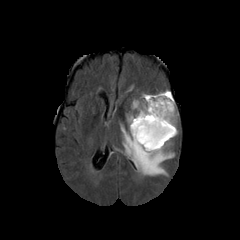
FLAIR MR image.
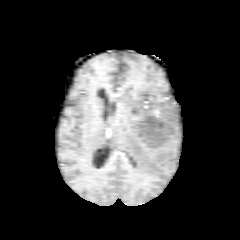
T1-weighted MRI of the same slice.
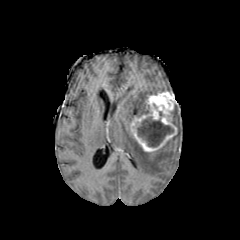
Post-contrast T1-weighted magnetic resonance.
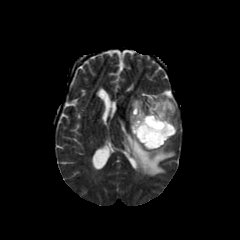
T2-weighted MRI.
Head. Image size 240x240.
Edema — bbox(127, 94, 148, 123); bbox(121, 125, 174, 175).
Non-enhancing tumor core — bbox(137, 117, 173, 146).
Enhancing tumor — bbox(130, 90, 177, 152).